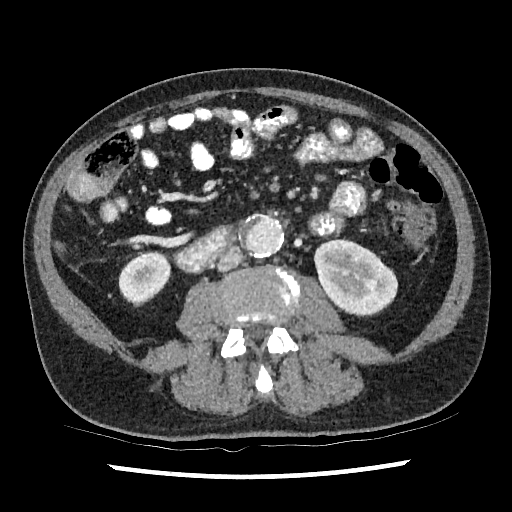
CT. Abdomen.
2 kidney regions appear at <box>119,252,169,303</box>, <box>314,240,397,314</box>.